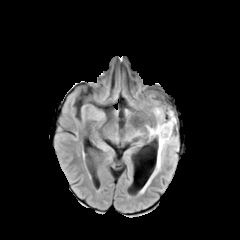
FLAIR MR image.
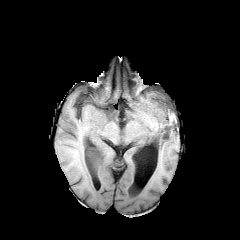
Same slice, T1-weighted MRI.
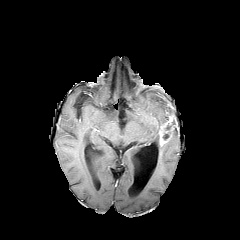
Same slice, post-contrast T1-weighted MRI.
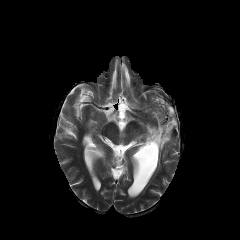
T2-weighted MR image.
Head.
enhancing tumor: rect(158, 118, 173, 145) | edema: rect(146, 106, 178, 177) | non-enhancing tumor core: rect(163, 120, 175, 139)